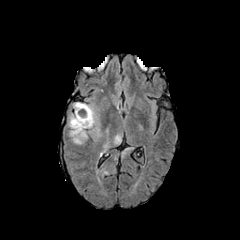
FLAIR MR.
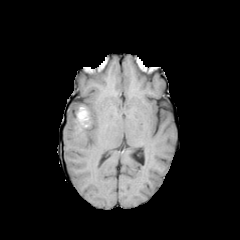
T1-weighted MR image of the same slice.
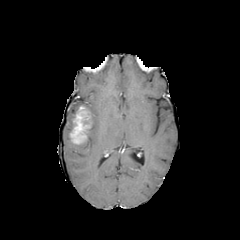
Post-contrast T1-weighted MRI of the same slice.
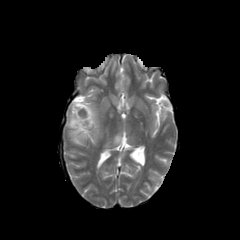
T2-weighted MR image of the same slice.
Image size 240x240
edema:
  - left=114, top=134, right=121, bottom=143
  - left=69, top=114, right=74, bottom=129
  - left=73, top=102, right=95, bottom=125
non-enhancing_tumor_core:
  - left=75, top=106, right=92, bottom=136
enhancing_tumor:
  - left=70, top=113, right=90, bottom=143